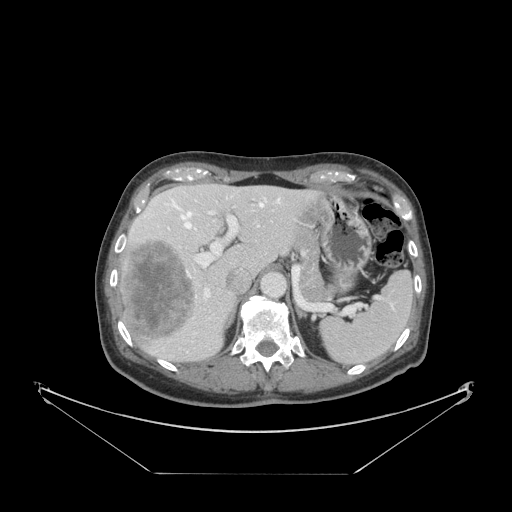
CT image. <segmentation>
  <spleen>[x1=322, y1=272, x2=414, y2=365]</spleen>
</segmentation>